Abdomen, CT slice 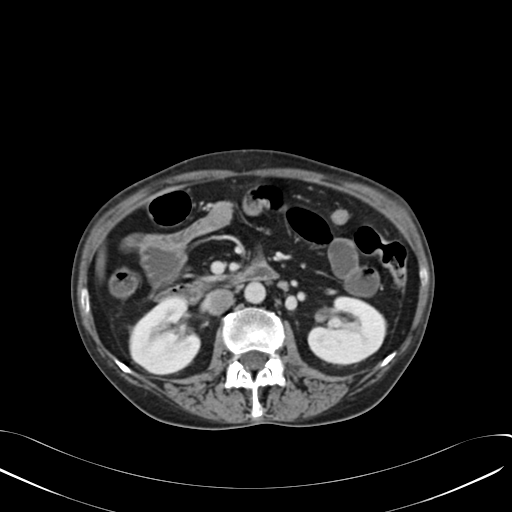
Kidney = {"x1": 132, "y1": 298, "x2": 198, "y2": 373}, {"x1": 309, "y1": 298, "x2": 383, "y2": 362}.